Brain. Slice index 86.
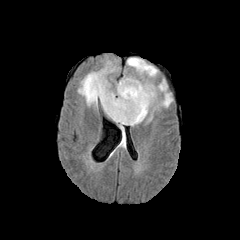
FLAIR MRI.
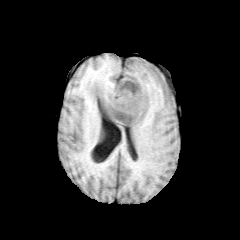
T1-weighted MRI.
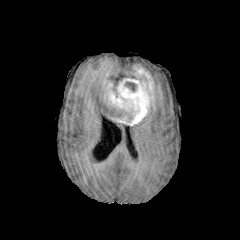
Same slice, post-contrast T1-weighted MR image.
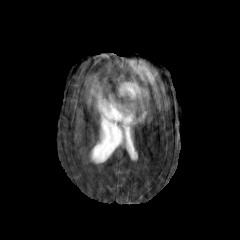
T2-weighted MR image.
2 non-enhancing tumor core regions appear at [125, 82, 136, 92], [102, 107, 123, 117]. The enhancing tumor appears at [103, 65, 154, 126]. 3 edema regions appear at [119, 123, 125, 147], [77, 60, 115, 111], [123, 57, 172, 110].